Slice 97 of 121; CT image; Abdomen; 512x512
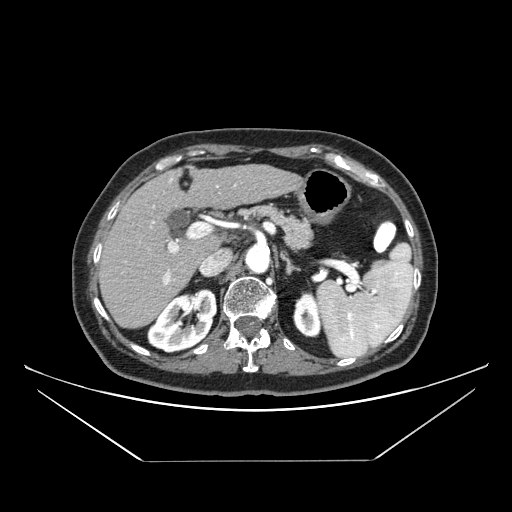
The pancreas appears at <bbox>235, 204, 313, 250</bbox>.